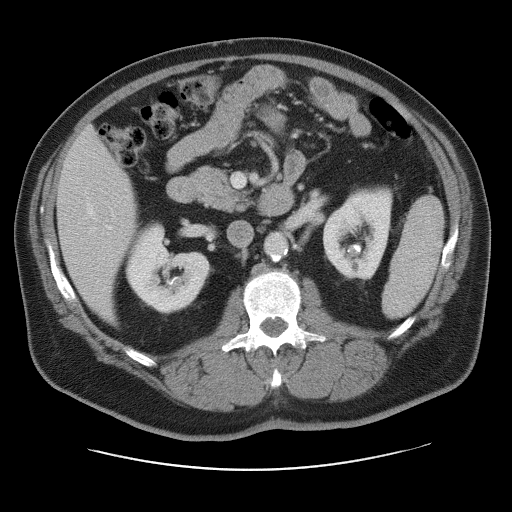

Abdomen | Computed tomography
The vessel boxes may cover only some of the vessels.
• hepatic vessel: [232, 175, 244, 186], [87, 204, 93, 215], [106, 225, 114, 231], [90, 227, 94, 230]